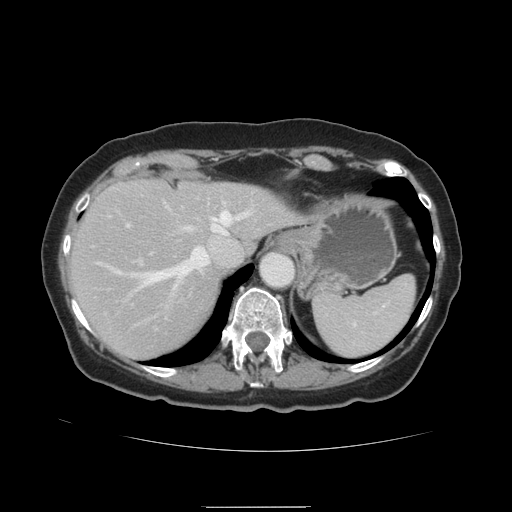
CT scan slice. Liver.
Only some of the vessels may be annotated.
hepatic_vessel:
  - <box>134,289,136,290</box>
  - <box>116,271,123,273</box>
  - <box>210,210,251,233</box>
  - <box>126,224,128,226</box>
  - <box>129,247,208,294</box>